Computed tomography, Slice index 60 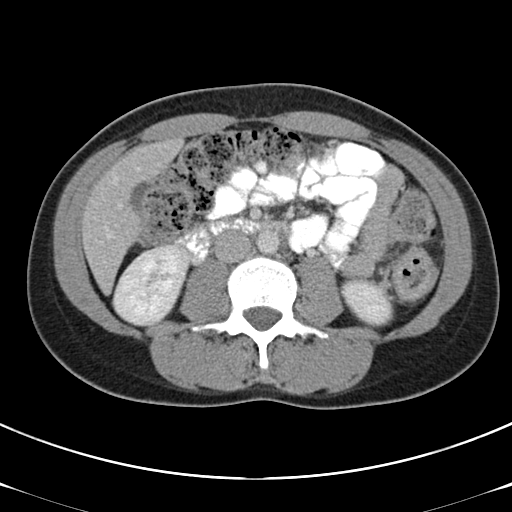 Findings:
* colon tumor: rect(391, 247, 439, 302)